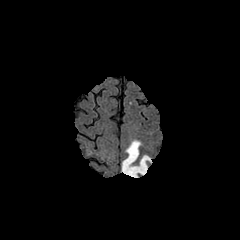
FLAIR magnetic resonance.
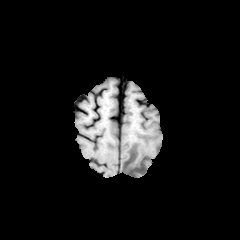
T1-weighted magnetic resonance.
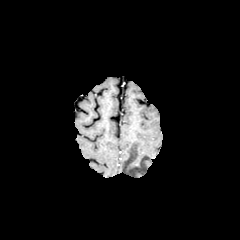
Post-contrast T1-weighted magnetic resonance.
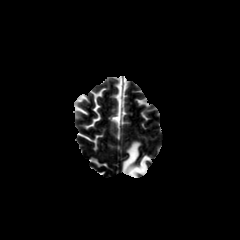
Same slice, T2-weighted MR.
240x240
edema:
  - <box>122,140,151,177</box>